Computed tomography, Liver, Slice 81/134 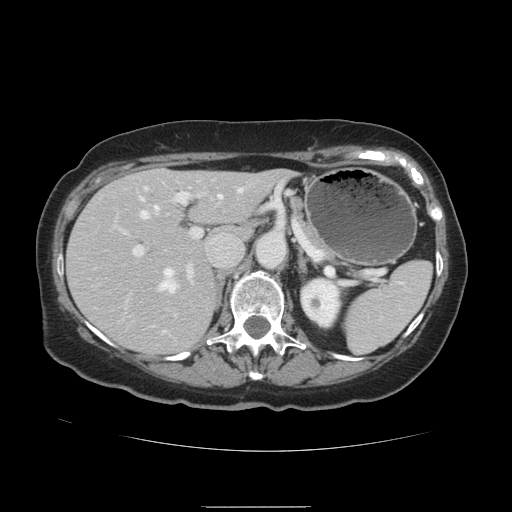 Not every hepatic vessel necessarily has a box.
Findings:
- hepatic vessel: box=[171, 192, 189, 202]; box=[139, 197, 143, 200]; box=[153, 206, 157, 210]; box=[124, 232, 126, 233]; box=[189, 228, 200, 237]; box=[217, 195, 221, 198]; box=[186, 265, 191, 275]; box=[237, 188, 242, 192]; box=[133, 246, 143, 255]; box=[158, 269, 174, 293]; box=[144, 187, 147, 190]; box=[163, 330, 164, 331]; box=[139, 211, 147, 218]